Liver. Slice index 22. Image size 512x512. Computed tomography. Field of view 363 mm wide, 5.00 mm slice spacing. 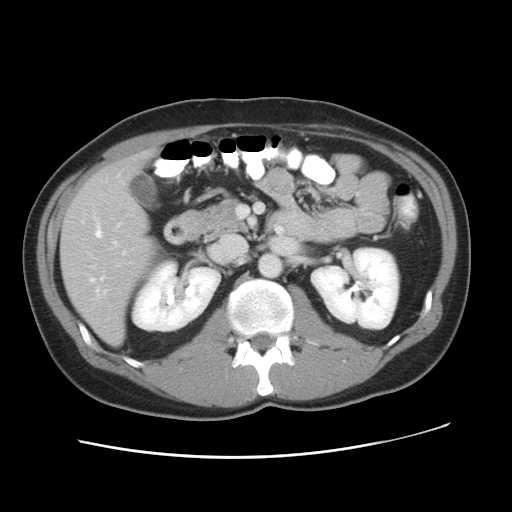
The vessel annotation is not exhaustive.
hepatic vessel: [89, 275, 107, 297], [117, 222, 120, 226], [94, 213, 103, 238], [113, 240, 117, 245], [122, 251, 125, 254]